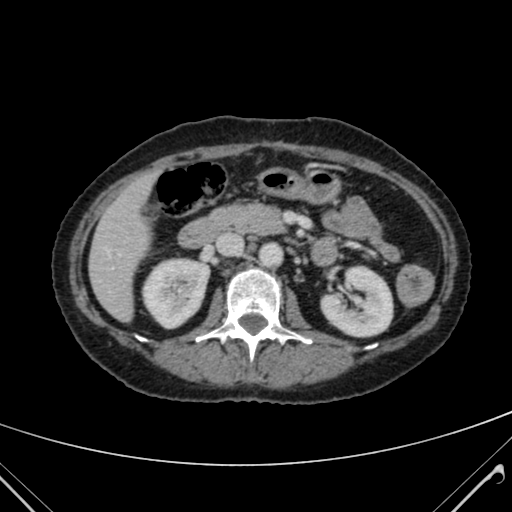

CT slice. Abdomen.
<segmentation>
  <liver>left=89, top=179, right=151, bottom=315</liver>
  <kidney>left=322, top=268, right=391, bottom=335; left=144, top=261, right=208, bottom=326</kidney>
</segmentation>